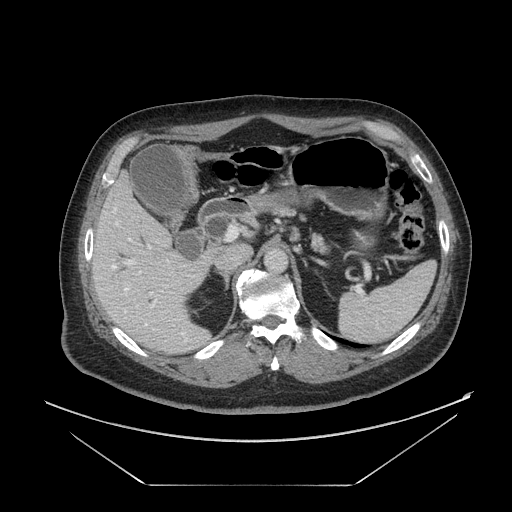
CT slice; Abdomen
- pancreas: [312,234,330,252], [272,206,293,215]